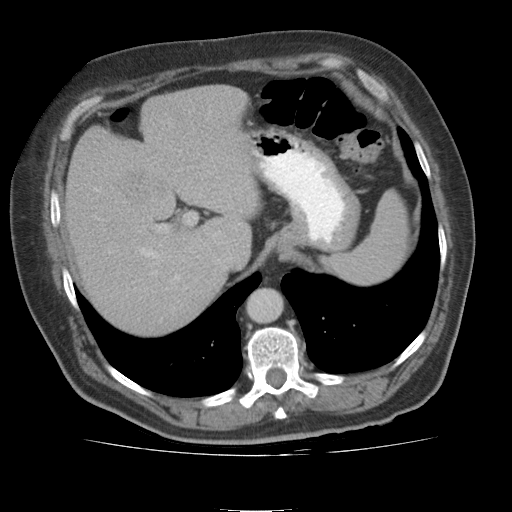

CT scan slice. Hepatic lesion: bounding box x1=121 y1=171 x2=169 y2=203.
Liver: bounding box x1=67 y1=87 x2=254 y2=332.